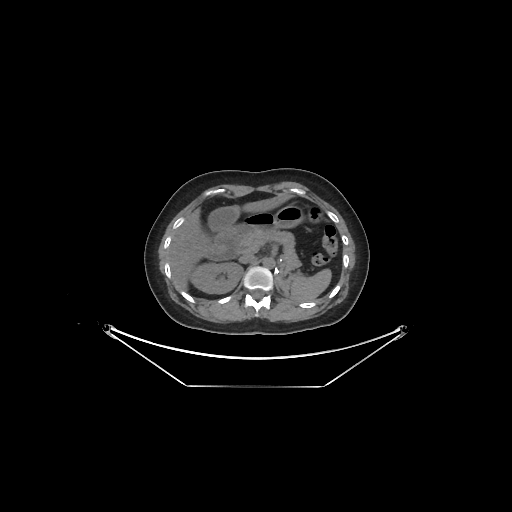

CT slice, Image size 512x512
* kidney: [190, 263, 242, 293]
* liver: [164, 209, 227, 286], [244, 196, 286, 210]